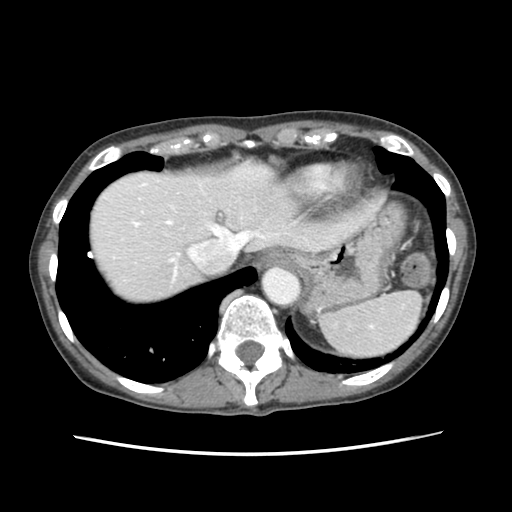

CT image | Abdomen
Spleen: bounding box region(320, 292, 421, 358).